Computed tomography, Slice 48 of 174, Liver

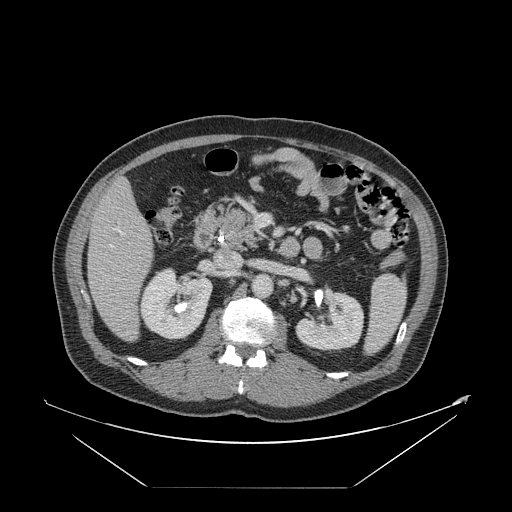
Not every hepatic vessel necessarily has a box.
hepatic_vessel:
  - left=110, top=245, right=112, bottom=246
  - left=112, top=228, right=122, bottom=234